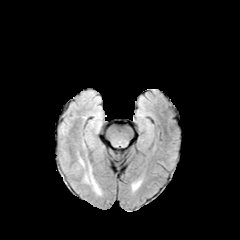
FLAIR MR image.
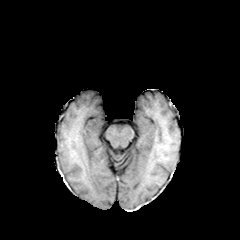
Same slice, T1-weighted MR.
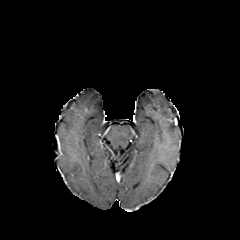
Same slice, post-contrast T1-weighted MRI.
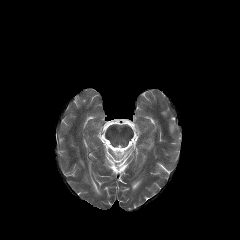
Same slice, T2-weighted magnetic resonance.
240x240 px | Head
Edema at (left=89, top=168, right=100, bottom=194).